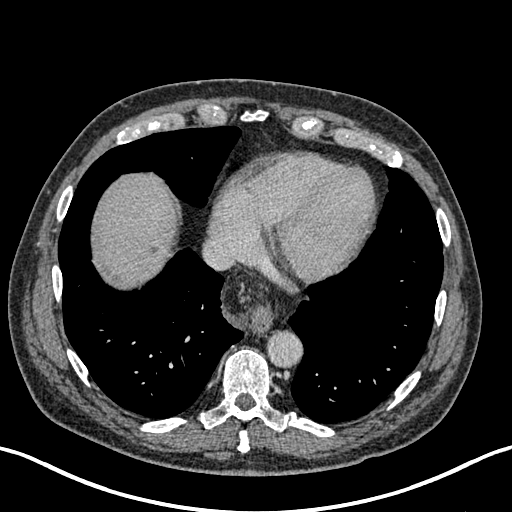 CT; 512x512; Abdomen

Liver — 92 173 177 285.
Focal liver lesion — 148 245 158 254.